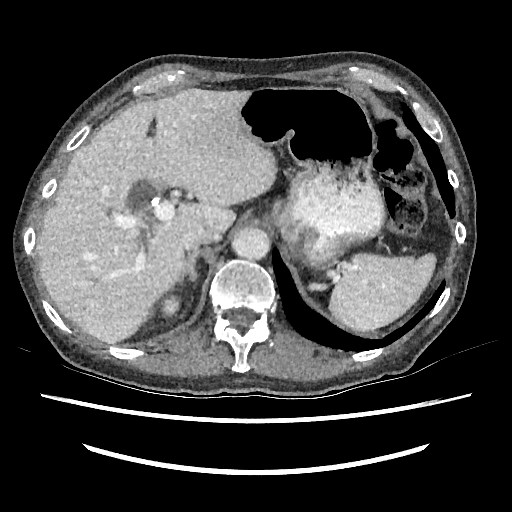

512x512 px; CT slice
Kidney: bounding box [x1=166, y1=301, x2=175, y2=311].
Liver: bounding box [x1=37, y1=89, x2=274, y2=343].